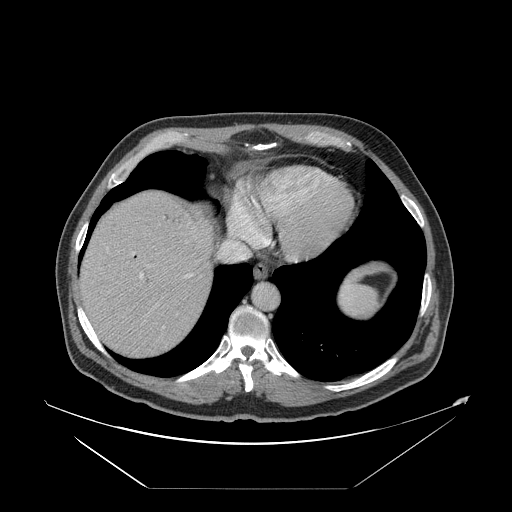
Liver, Computed tomography

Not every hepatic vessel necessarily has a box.
5 hepatic vessel regions are bounded by {"x1": 218, "y1": 241, "x2": 249, "y2": 260}, {"x1": 139, "y1": 273, "x2": 142, "y2": 278}, {"x1": 130, "y1": 252, "x2": 134, "y2": 256}, {"x1": 184, "y1": 274, "x2": 192, "y2": 277}, {"x1": 230, "y1": 228, "x2": 254, "y2": 245}.